Medial temporal lobe | MRI | Slice 28/41 | Field of view 32x47 mm 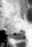

The posterior hippocampus is at l=11, t=32, r=23, b=39.